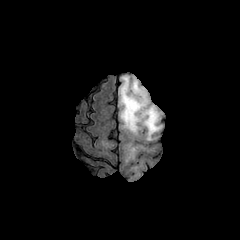
FLAIR magnetic resonance.
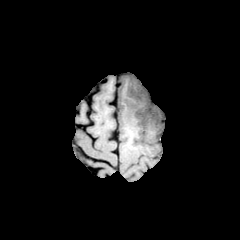
Same slice, T1-weighted MRI.
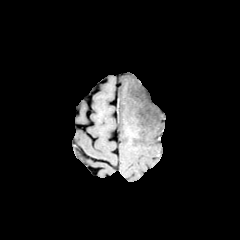
Same slice, post-contrast T1-weighted MR image.
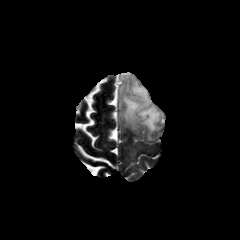
Same slice, T2-weighted MR image.
Brain.
The non-enhancing tumor core is at [x1=126, y1=83, x2=161, y2=123]. The edema is at [x1=118, y1=73, x2=164, y2=141].